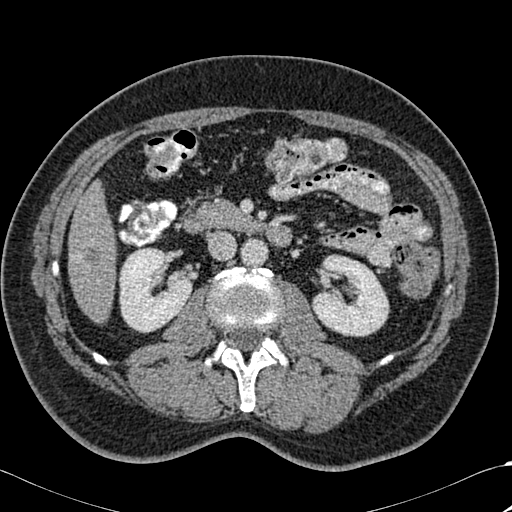 512x512 px. CT slice. Kidney: l=120, t=249, r=191, b=331; l=313, t=256, r=388, b=335.
Focal liver lesion: l=82, t=247, r=103, b=264.
Liver: l=69, t=182, r=115, b=322.
Bone: l=206, t=268, r=286, b=411.